Slice 14 of 39 | CT scan slice | Liver
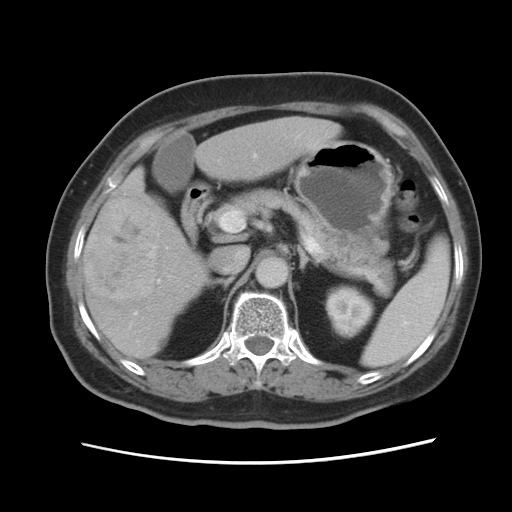
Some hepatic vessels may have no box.
3 hepatic vessel regions are bounded by rect(156, 280, 160, 282); rect(134, 312, 137, 314); rect(254, 154, 256, 157). The liver tumor is located at rect(83, 195, 159, 299).